Image size 512x512, Slice index 43, Computed tomography, Image width 367 mm
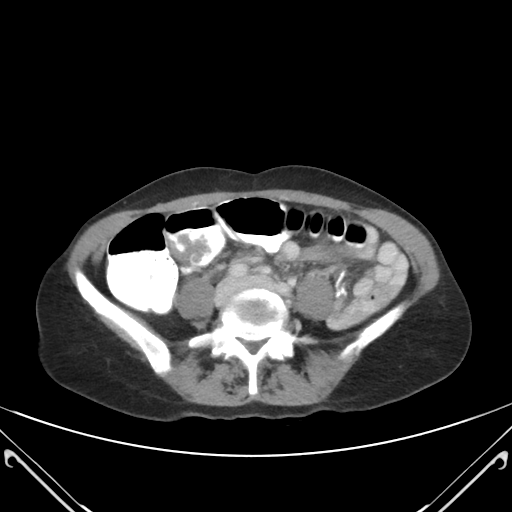 {"colon_tumor": ["box(168, 232, 212, 267)"]}